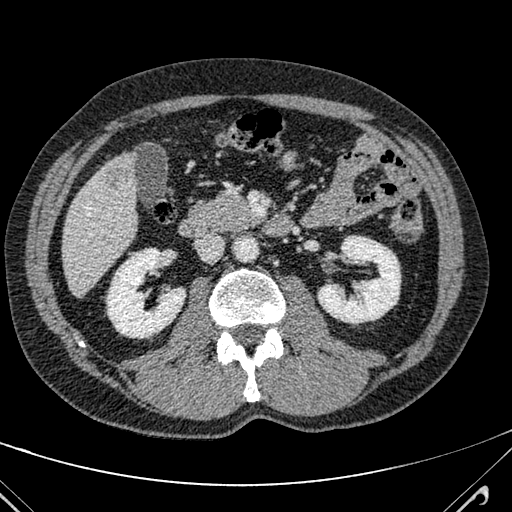

CT scan slice | Liver
Annotated regions:
• liver: rect(63, 155, 135, 295)
• liver lesion: rect(110, 169, 122, 187)